Slice 73/155, Brain
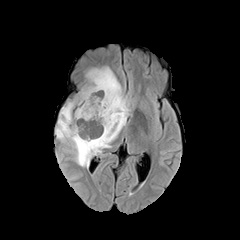
FLAIR MR.
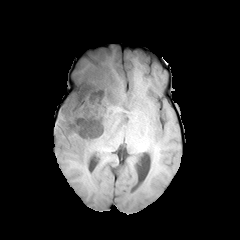
T1-weighted MR.
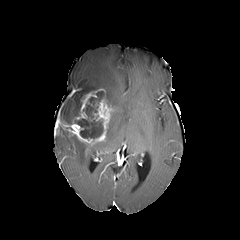
Post-contrast T1-weighted MRI of the same slice.
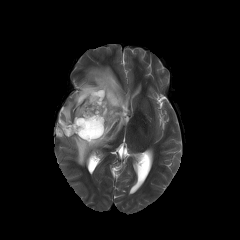
T2-weighted MR image.
Edema — (59,95,77,121), (56,67,130,168).
Non-enhancing tumor core — (62,87,113,139).
Enhancing tumor — (56,98,111,143), (76,88,105,119).